Slice 588 of 917; CT image

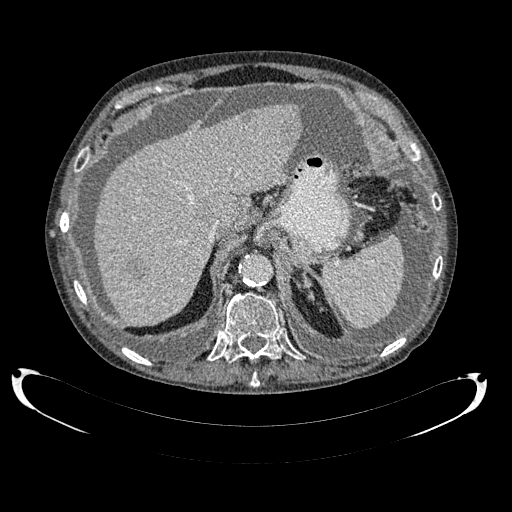 {
  "liver": [
    "(94,103,300,324)"
  ],
  "focal_liver_lesion": [
    "(147,311,157,317)",
    "(126,258,145,277)",
    "(284,121,297,141)",
    "(197,204,210,220)"
  ]
}